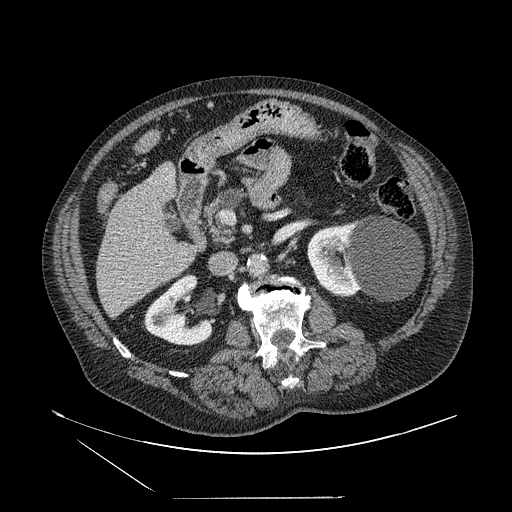

CT image, 512x512
- pancreatic tumor: bbox(220, 188, 247, 207)
- pancreas: bbox(204, 186, 244, 246)